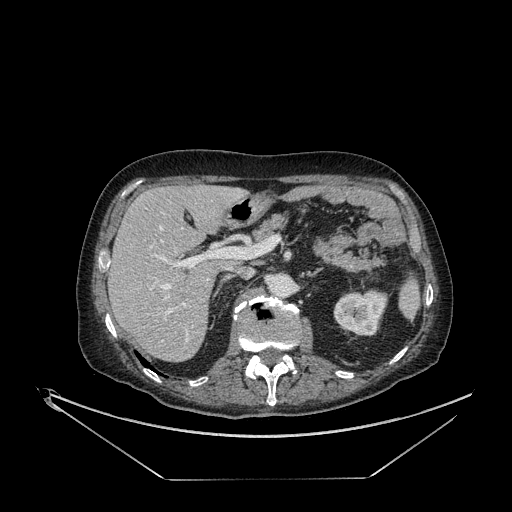

Abdomen, CT image
Kidney: bounding box region(334, 290, 386, 335).
Liver: bounding box region(108, 185, 247, 361).